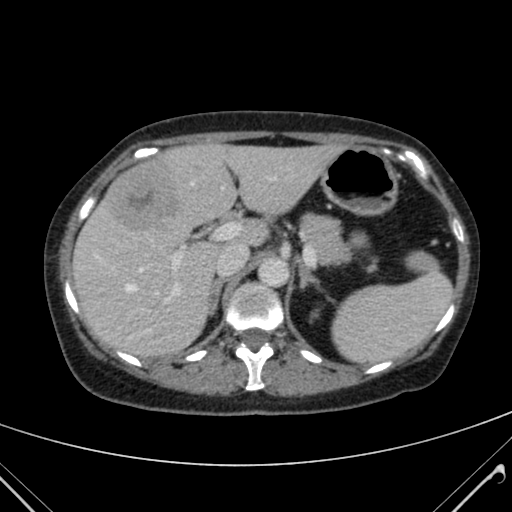
Computed tomography, Liver

{"liver": ["<bbox>75, 143, 331, 357</bbox>"], "liver_lesion": ["<bbox>106, 161, 184, 233</bbox>"]}